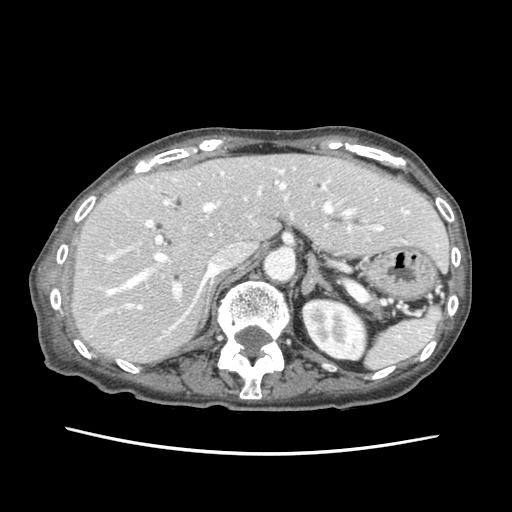
CT slice | Abdomen
The pancreas is located at x1=369, y1=296, x2=381, y2=312.